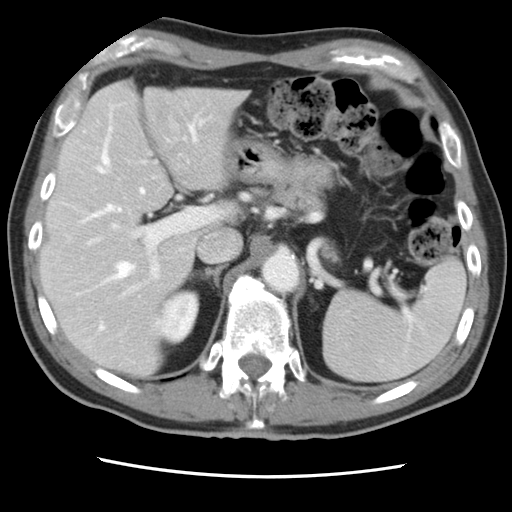 Computed tomography | Liver
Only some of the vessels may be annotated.
Top 15 of 17 hepatic vessel regions: {"x1": 115, "y1": 261, "x2": 134, "y2": 278}, {"x1": 151, "y1": 267, "x2": 158, "y2": 276}, {"x1": 190, "y1": 227, "x2": 194, "y2": 228}, {"x1": 99, "y1": 324, "x2": 104, "y2": 329}, {"x1": 190, "y1": 116, "x2": 206, "y2": 141}, {"x1": 81, "y1": 219, "x2": 86, "y2": 221}, {"x1": 113, "y1": 224, "x2": 117, "y2": 228}, {"x1": 127, "y1": 287, "x2": 135, "y2": 292}, {"x1": 117, "y1": 207, "x2": 121, "y2": 211}, {"x1": 87, "y1": 211, "x2": 103, "y2": 218}, {"x1": 98, "y1": 147, "x2": 108, "y2": 172}, {"x1": 109, "y1": 127, "x2": 112, "y2": 131}, {"x1": 140, "y1": 188, "x2": 144, "y2": 192}, {"x1": 105, "y1": 204, "x2": 115, "y2": 211}, {"x1": 183, "y1": 136, "x2": 185, "y2": 139}.